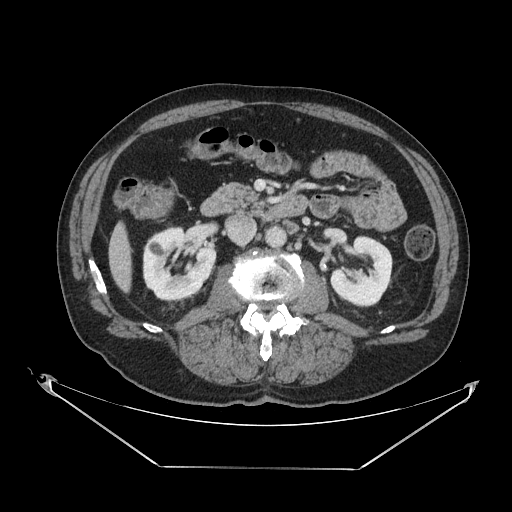

CT slice.
{
  "pancreas": [
    "(left=213, top=182, right=265, bottom=217)"
  ]
}